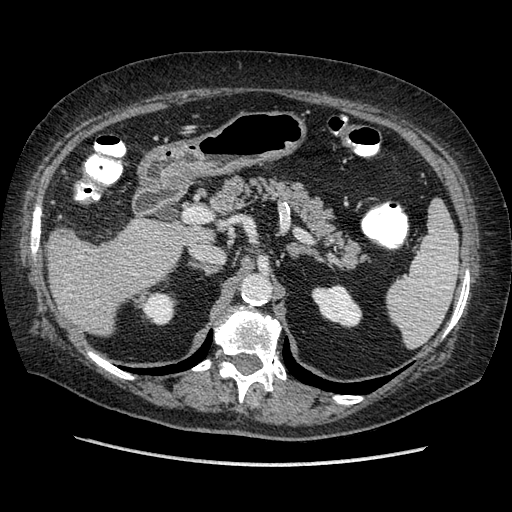
Abdomen | CT image | Image size 512x512
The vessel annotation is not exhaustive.
Annotated regions:
- liver tumor: [x1=57, y1=232, x2=74, y2=248]